Field of view 240x240 mm. 240x240.
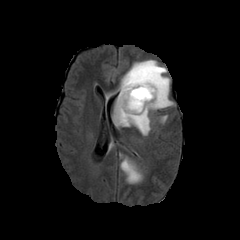
FLAIR magnetic resonance.
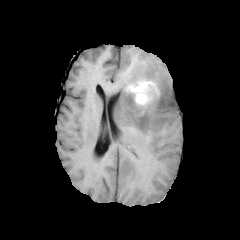
T1-weighted magnetic resonance.
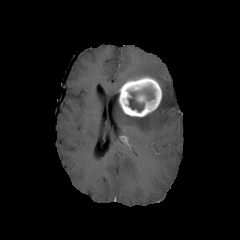
Same slice, post-contrast T1-weighted magnetic resonance.
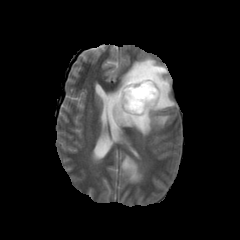
T2-weighted MRI of the same slice.
Findings:
* enhancing tumor: 119 76 162 117
* non-enhancing tumor core: 141 88 154 101, 128 92 143 111
* edema: 118 58 172 111, 114 97 152 135, 120 158 141 182